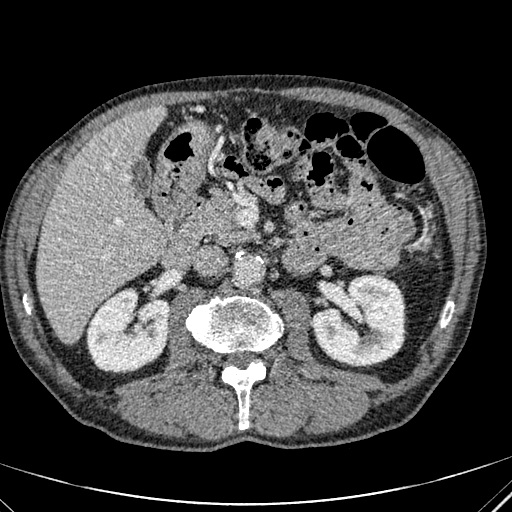
CT image, 512x512

liver:
  - left=37, top=107, right=165, bottom=343
kidney:
  - left=313, top=276, right=403, bottom=364
  - left=88, top=291, right=168, bottom=371